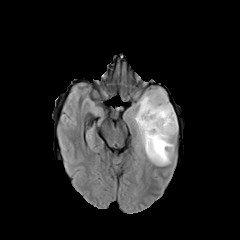
FLAIR MRI.
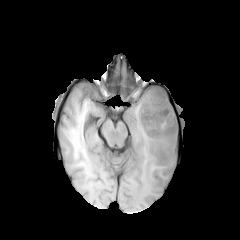
T1-weighted MR of the same slice.
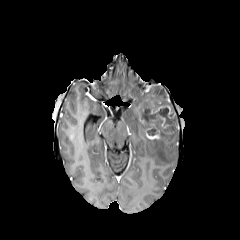
Post-contrast T1-weighted magnetic resonance.
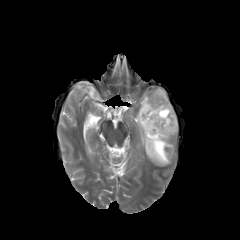
T2-weighted magnetic resonance of the same slice.
240x240 px | Head
- non-enhancing tumor core: box=[138, 86, 177, 138]
- edema: box=[129, 88, 178, 166]